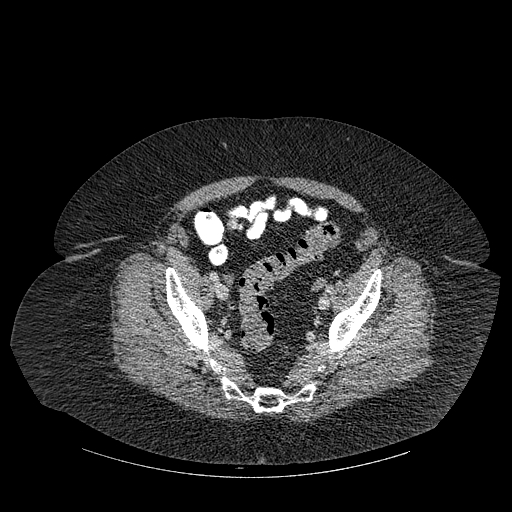

CT image

Bone: bounding box rect(322, 269, 381, 354); rect(222, 376, 315, 412); rect(166, 267, 225, 371).